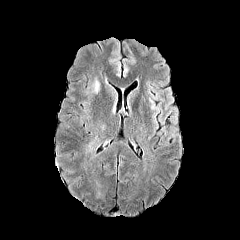
FLAIR MR.
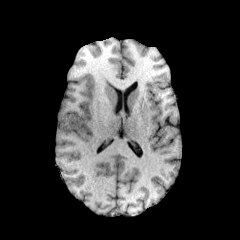
T1-weighted MR image.
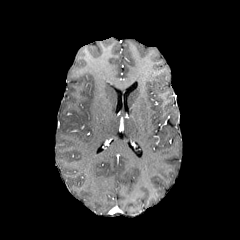
Post-contrast T1-weighted magnetic resonance.
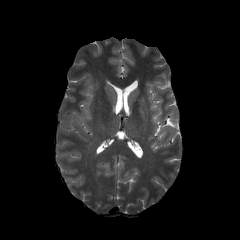
T2-weighted MR.
Image size 240x240
{
  "edema": [
    "l=87, t=77, r=100, b=93"
  ]
}